CT. Image width 373 mm. 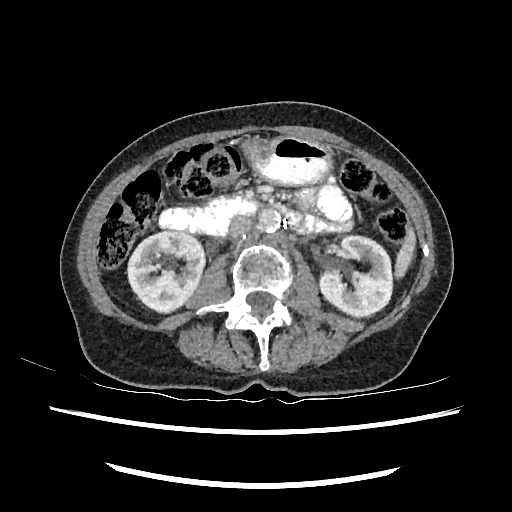
Kidney = <bbox>320, 236, 391, 315</bbox>, <bbox>128, 228, 204, 311</bbox>.